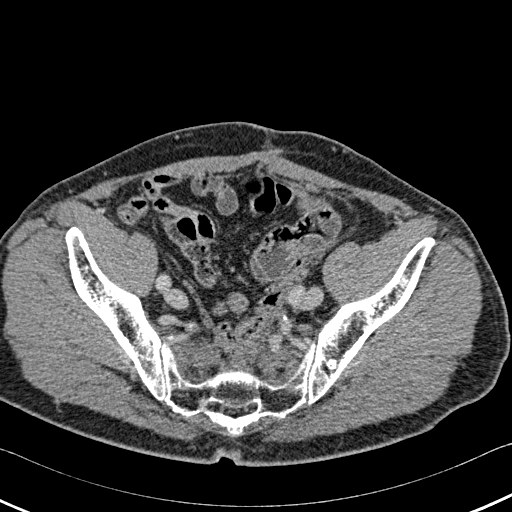 Image size 512x512 | CT scan slice

* bone: <bbox>66, 227, 434, 433</bbox>